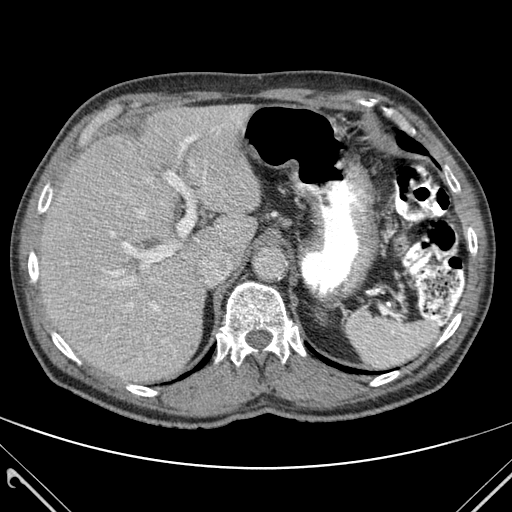

CT scan slice

lung: bbox(318, 355, 357, 372); bbox(196, 353, 210, 369); bbox(396, 130, 427, 154) | liver: bbox(42, 104, 259, 381) | bone: bbox(216, 283, 305, 365); bbox(437, 314, 460, 345); bbox(53, 332, 79, 362); bbox(38, 184, 51, 213); bbox(468, 228, 477, 252); bbox(446, 166, 459, 191); bbox(28, 252, 38, 280); bbox(127, 385, 156, 396); bbox(371, 371, 398, 385)